Lung; Slice index 81; CT slice

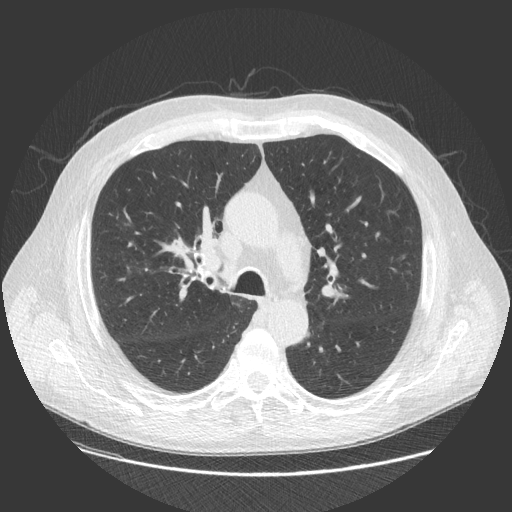
Findings:
* lung tumor: [165,229,195,260]